Slice index 82
FLAIR MR.
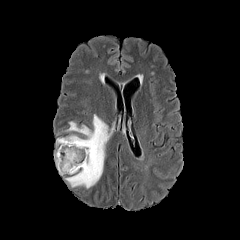
T1-weighted magnetic resonance.
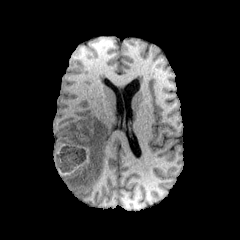
Post-contrast T1-weighted MR image.
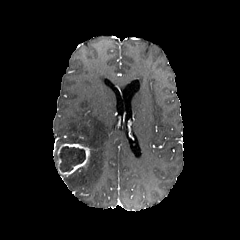
T2-weighted MR image.
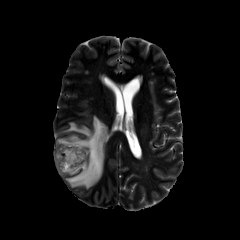
<segmentation>
  <non-enhancing_tumor_core>(59, 146, 85, 172)</non-enhancing_tumor_core>
  <edema>(56, 115, 111, 189)</edema>
  <enhancing_tumor>(56, 143, 89, 174)</enhancing_tumor>
</segmentation>